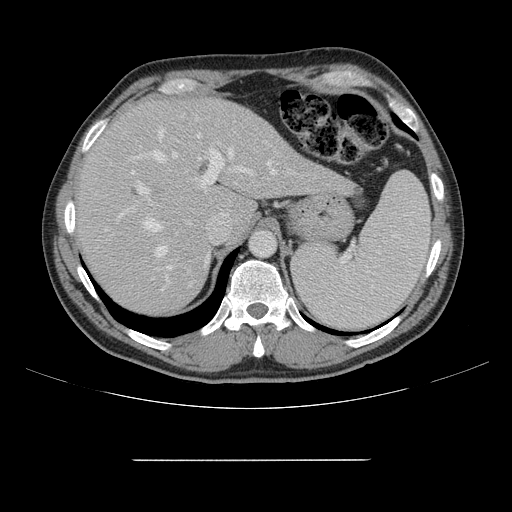
Abdomen, Image size 512x512, CT

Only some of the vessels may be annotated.
Largest 15 of 21 hepatic vessel regions: (left=201, top=150, right=222, bottom=185), (left=116, top=213, right=123, bottom=222), (left=155, top=246, right=166, bottom=255), (left=137, top=183, right=149, bottom=193), (left=166, top=265, right=171, bottom=268), (left=145, top=218, right=160, bottom=231), (left=229, top=149, right=233, bottom=156), (left=132, top=155, right=143, bottom=158), (left=271, top=169, right=275, bottom=173), (left=159, top=129, right=163, bottom=140), (left=163, top=276, right=168, bottom=289), (left=172, top=152, right=176, bottom=157), (left=153, top=151, right=165, bottom=162), (left=238, top=167, right=254, bottom=175), (left=196, top=133, right=200, bottom=137).